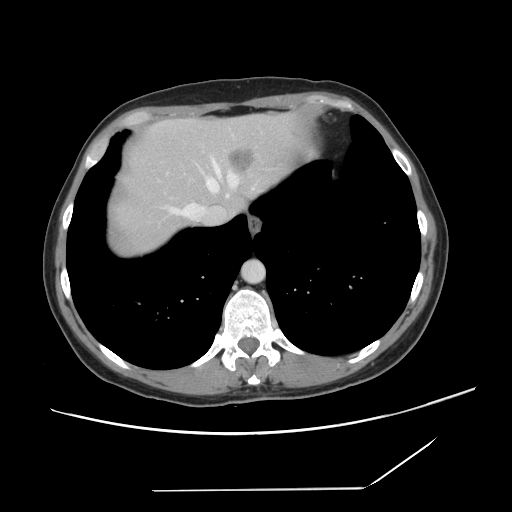
512x512 px; CT

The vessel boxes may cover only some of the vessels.
The liver tumor appears at (230,152,254,173). 7 hepatic vessel regions are located at (205,175,218,192), (195,218,198,219), (169,202,203,217), (252,186,254,189), (227,194,228,196), (228,173,238,186), (211,155,219,175).